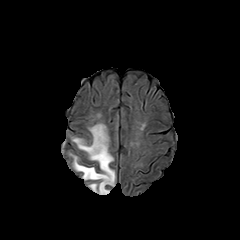
FLAIR MRI.
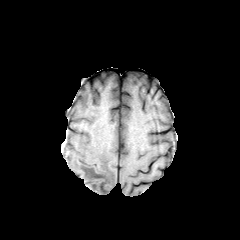
Same slice, T1-weighted MR.
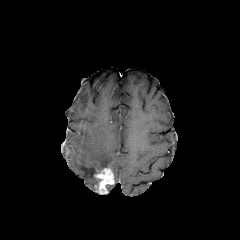
Same slice, post-contrast T1-weighted MR image.
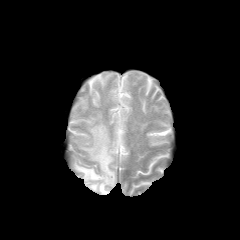
T2-weighted MR image.
Brain
The edema is bounded by (72, 124, 113, 191). The enhancing tumor is located at (94, 167, 114, 194).